Slice index 107, 512x512 px, Computed tomography
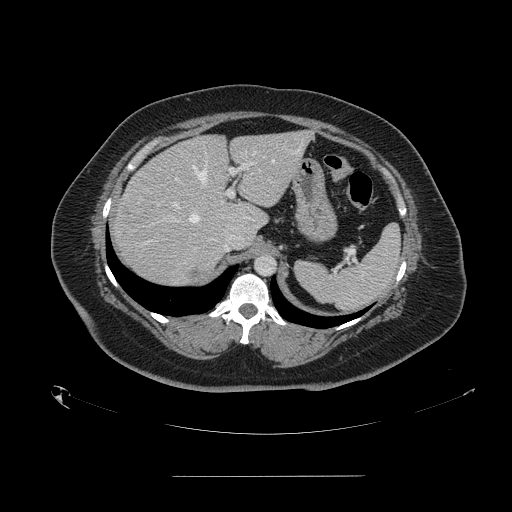

spleen:
  - (295, 224, 400, 310)